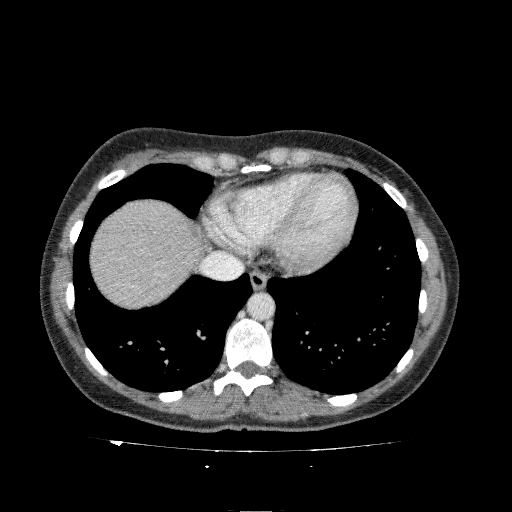 CT; Image size 512x512

Liver — (left=90, top=200, right=201, bottom=307).